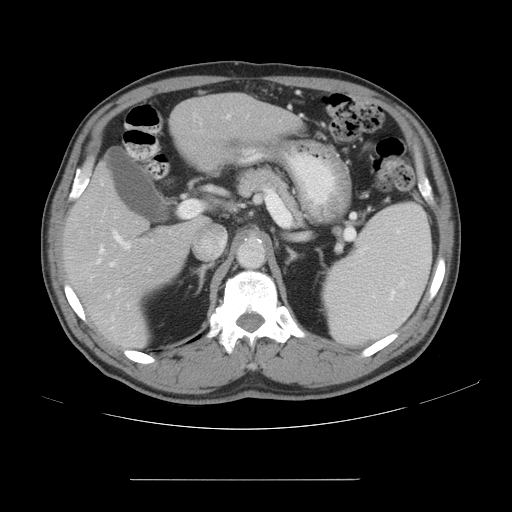 CT

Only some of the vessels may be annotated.
hepatic_vessel:
  - rect(110, 262, 114, 266)
  - rect(149, 267, 150, 270)
  - rect(112, 230, 129, 249)
  - rect(100, 181, 102, 184)
  - rect(107, 295, 109, 296)
  - rect(90, 276, 92, 280)
  - rect(118, 288, 120, 291)
  - rect(97, 259, 100, 263)
  - rect(226, 114, 230, 118)
  - rect(111, 315, 114, 320)
  - rect(99, 245, 104, 253)
  - rect(151, 240, 153, 242)